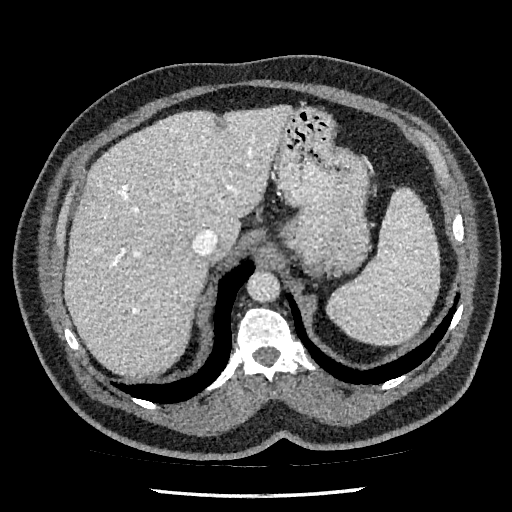

CT slice. Abdomen.

<segmentation>
  <hepatic_lesion>214, 117, 228, 130</hepatic_lesion>
  <liver>64, 106, 291, 376</liver>
</segmentation>